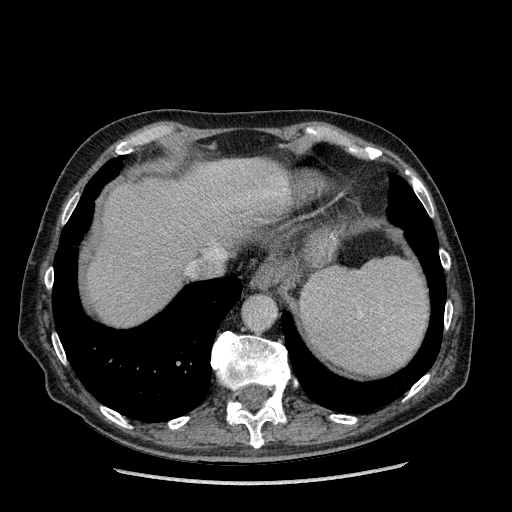 Liver | CT scan slice
The liver is at (x1=87, y1=159, x2=290, y2=326).